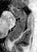
MRI
The anterior hippocampus is bounded by (10,6,26,18). The posterior hippocampus is at (9,19,25,41).